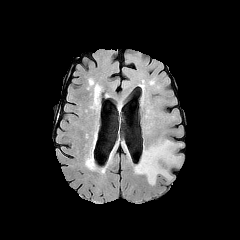
FLAIR MR image.
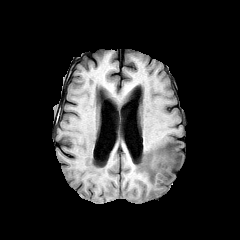
T1-weighted MR of the same slice.
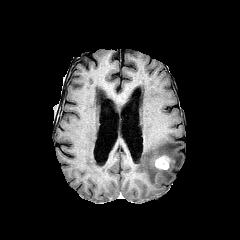
Same slice, post-contrast T1-weighted MRI.
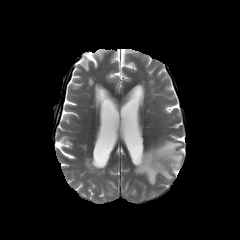
T2-weighted MRI of the same slice.
Head
enhancing_tumor:
  - 154, 155, 170, 170
edema:
  - 134, 140, 181, 184